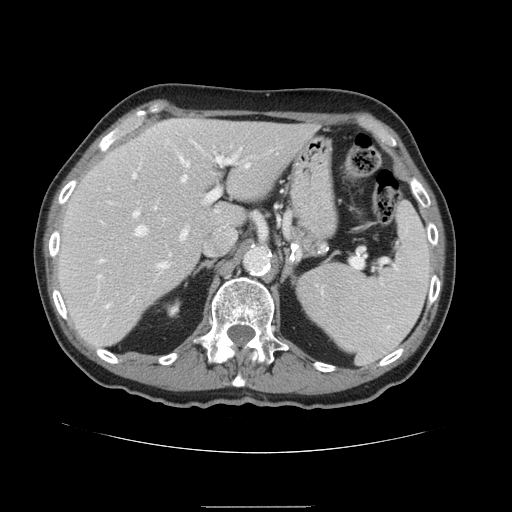 CT
The spleen is bounded by left=298, top=203, right=431, bottom=363.